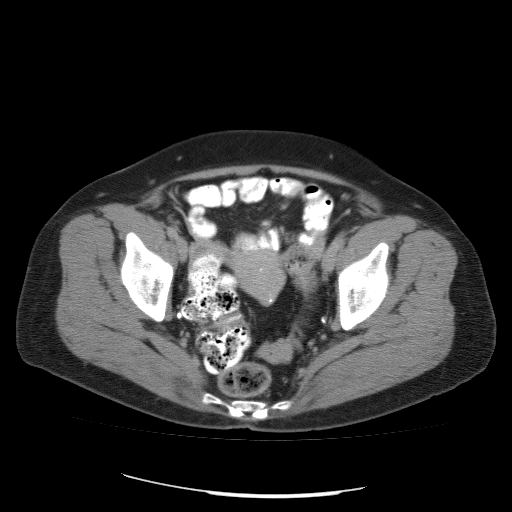 CT.
Colon tumor: 256:339:293:363.